CT slice, Abdomen, Slice 81/131
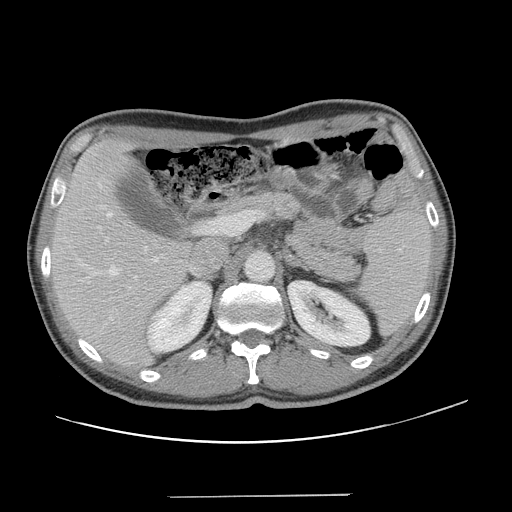
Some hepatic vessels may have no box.
Segmented structures:
* hepatic vessel: [107,212,111,216], [90,273,95,275], [105,238,108,241], [98,184,102,187], [108,266,121,274], [151,257,157,261], [134,276,136,278], [100,205,104,208], [146,247,147,249]